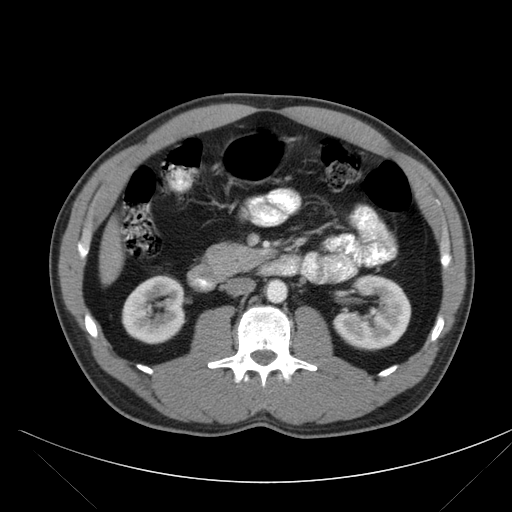
512x512, CT slice

pancreas:
  - l=203, t=240, r=247, b=271